CT scan slice; Slice 56 of 99
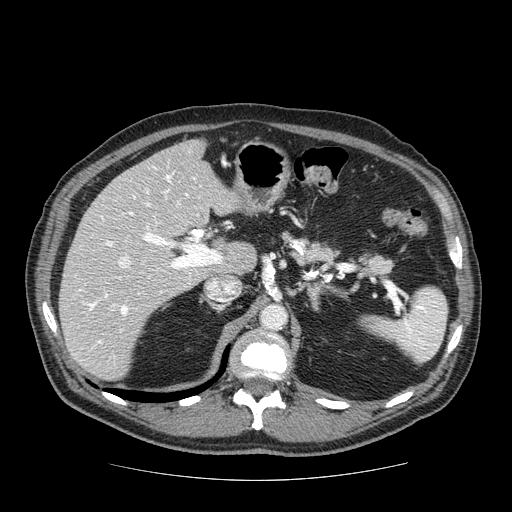

<segmentation>
  <pancreas>bbox=[278, 231, 344, 264]; bbox=[353, 252, 391, 276]</pancreas>
</segmentation>